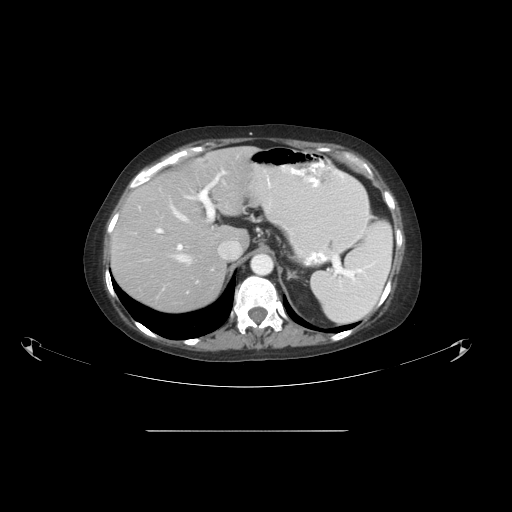
Abdomen | CT scan slice | Image size 512x512
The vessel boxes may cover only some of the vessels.
Annotated regions:
• hepatic vessel: x1=156 y1=228 x2=162 y2=232, x1=204 y1=169 x2=225 y2=191, x1=170 y1=203 x2=187 y2=221, x1=207 y1=217 x2=209 y2=221, x1=174 y1=254 x2=191 y2=264, x1=177 y1=244 x2=182 y2=250, x1=196 y1=281 x2=197 y2=282, x1=186 y1=193 x2=201 y2=200